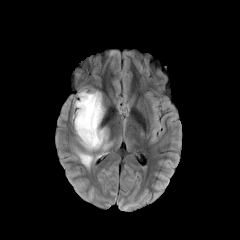
FLAIR MRI.
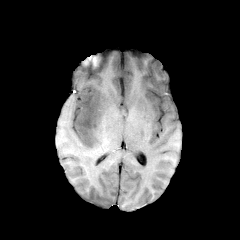
T1-weighted MRI.
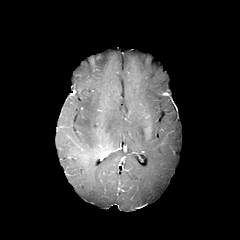
Same slice, post-contrast T1-weighted MR.
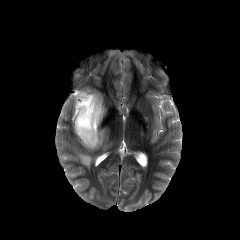
Same slice, T2-weighted magnetic resonance.
240x240. Head.
edema: 72 88 107 167